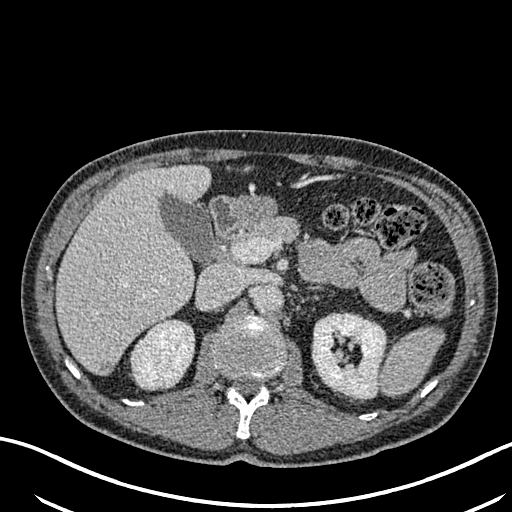
CT image. 512x512 px.

- liver: l=56, t=167, r=209, b=374
- focal liver lesion: l=99, t=360, r=114, b=374
- kidney: l=313, t=314, r=385, b=394; l=131, t=321, r=193, b=387